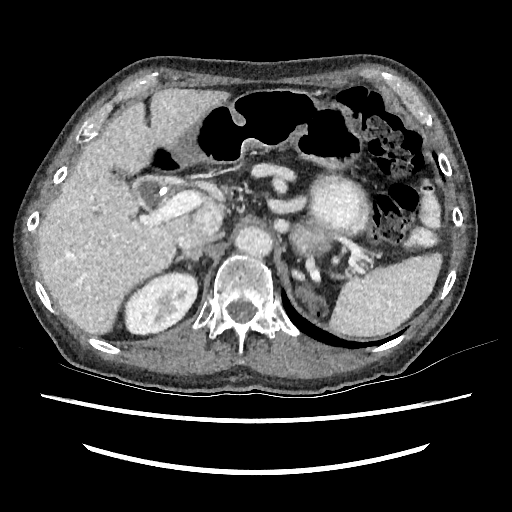
Liver; 512x512 px; CT
The kidney is bounded by bbox(126, 273, 197, 334). The liver lies within bbox(38, 89, 226, 333).